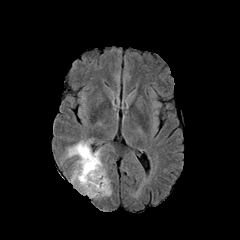
FLAIR magnetic resonance.
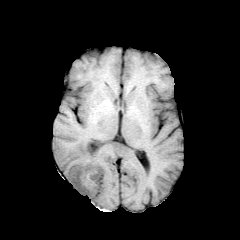
T1-weighted MRI of the same slice.
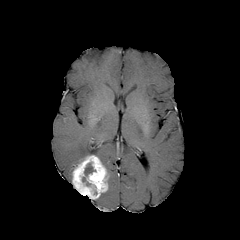
Post-contrast T1-weighted MR.
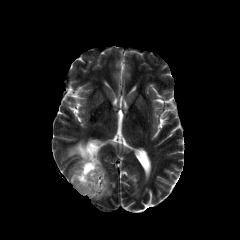
T2-weighted MR image.
Image size 240x240. Brain.
The non-enhancing tumor core is located at box=[84, 163, 93, 175]. The enhancing tumor is at box=[71, 154, 107, 199]. 2 edema regions are bounded by box=[100, 179, 111, 196]; box=[66, 139, 91, 164].